Image size 512x512 | CT image | Slice 448/654 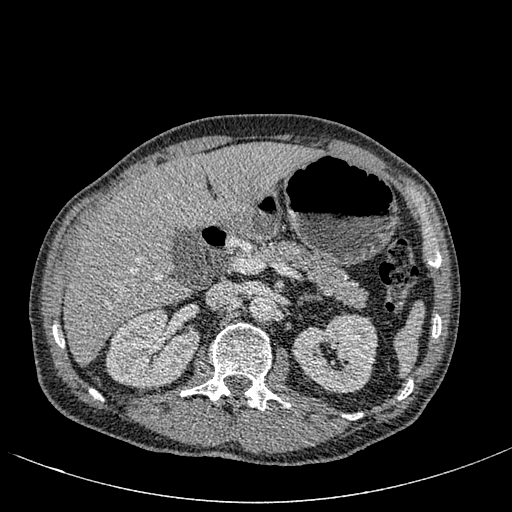 Kidney — x1=293, y1=315, x2=376, y2=392; x1=106, y1=309, x2=199, y2=387.
Liver — x1=64, y1=143, x2=324, y2=366.